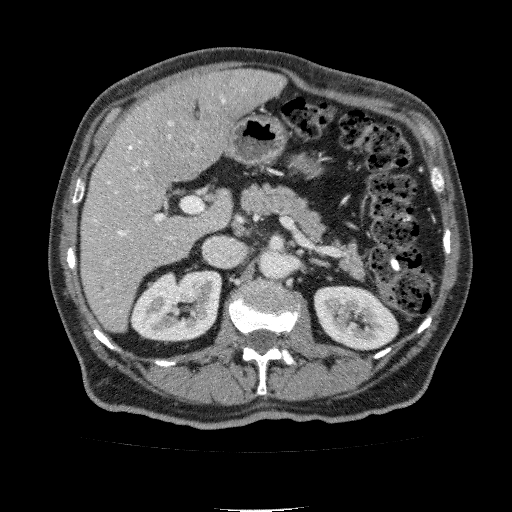
CT slice; 512x512

2 kidney regions are bounded by (x1=131, y1=271, x2=220, y2=339), (x1=315, y1=287, x2=396, y2=348). The liver is at (x1=82, y1=69, x2=287, y2=332).